FLAIR MR.
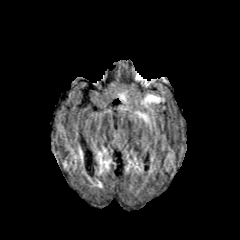
T1-weighted MR image.
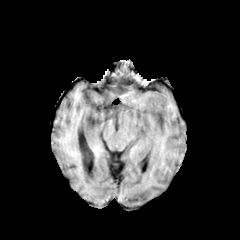
Post-contrast T1-weighted MRI.
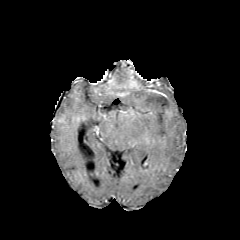
T2-weighted MR image.
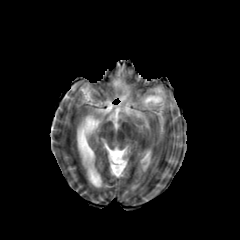
Edema: box=[142, 94, 160, 105].